Image size 512x512. Abdomen. CT image.

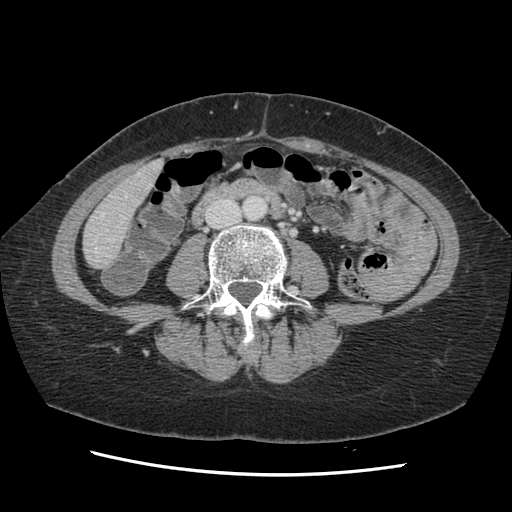

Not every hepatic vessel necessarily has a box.
2 hepatic vessel regions appear at 100 214 103 216, 94 240 97 252.